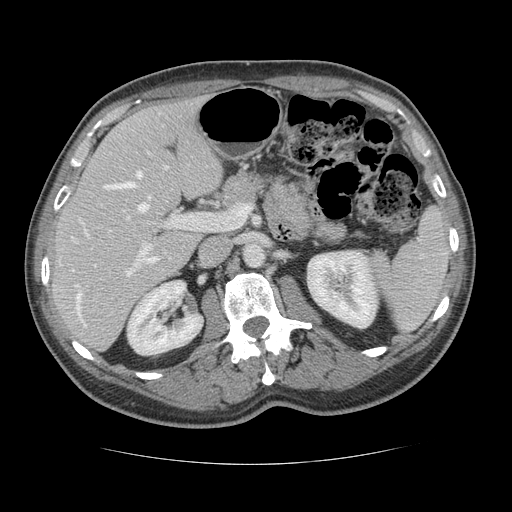
Liver | CT scan slice
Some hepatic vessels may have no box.
Annotated regions:
- hepatic vessel: (127,216,129,218), (168,215,200,229), (164,165,167,168), (138,203,147,211), (75,292,86,327), (85,231,88,236), (76,285,78,286), (72,269,73,271), (79,219,82,223), (125,242,157,274), (73,237,76,241), (136,171,141,176), (148,196,150,198), (103,182,135,188)